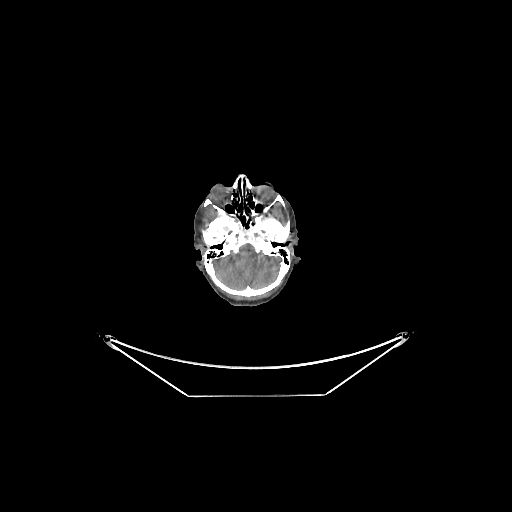
CT scan slice. Brain.
Brain at x1=212 y1=243 x2=280 y2=289.